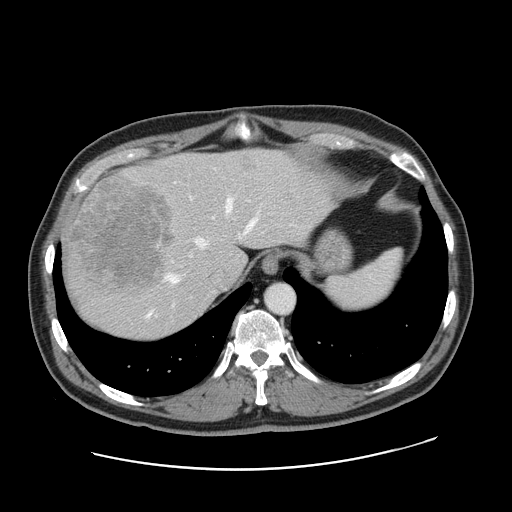 CT scan slice
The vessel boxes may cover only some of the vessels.
Segmented structures:
• hepatic vessel: bbox(226, 196, 233, 212); bbox(243, 254, 246, 261); bbox(147, 311, 156, 317); bbox(192, 237, 206, 246); bbox(239, 233, 243, 238); bbox(189, 253, 191, 255); bbox(289, 224, 294, 224); bbox(172, 304, 173, 306); bbox(245, 219, 255, 231); bbox(213, 216, 214, 217); bbox(175, 181, 177, 182); bbox(261, 239, 291, 245)
• liver tumor: bbox(243, 162, 254, 169); bbox(71, 181, 174, 287)